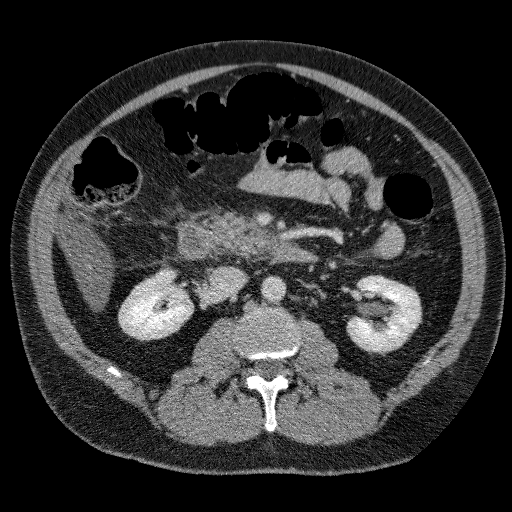

Liver. CT slice.
2 kidney regions are bounded by (x1=120, y1=271, x2=191, y2=338), (x1=348, y1=277, x2=420, y2=350). The liver is bounded by (x1=56, y1=215, x2=110, y2=306).